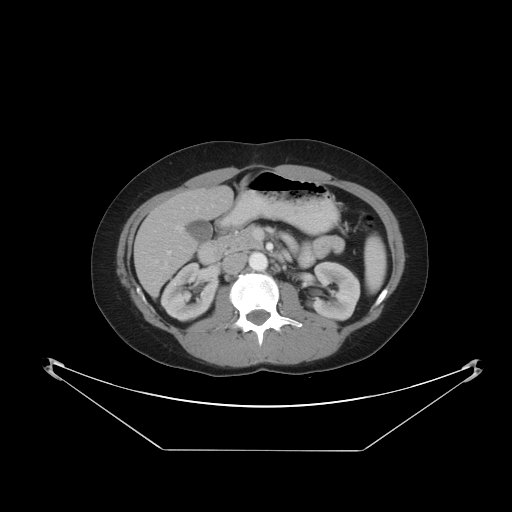 CT scan slice; Image size 512x512

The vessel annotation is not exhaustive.
{
  "hepatic_vessel": [
    "bbox(154, 260, 157, 262)",
    "bbox(176, 226, 182, 232)",
    "bbox(210, 205, 212, 206)",
    "bbox(163, 262, 167, 268)",
    "bbox(167, 251, 170, 254)",
    "bbox(190, 206, 198, 209)"
  ]
}